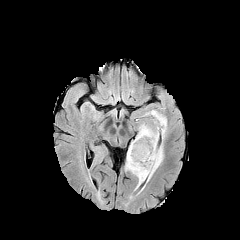
FLAIR MR.
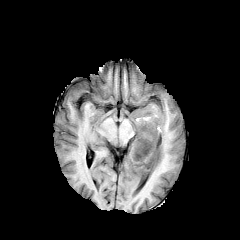
T1-weighted MRI.
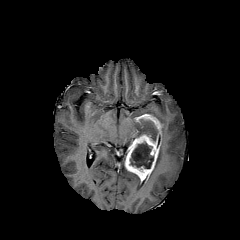
Same slice, post-contrast T1-weighted MR image.
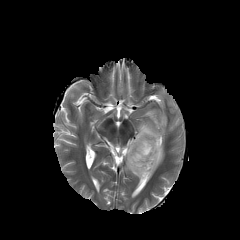
Same slice, T2-weighted MR.
2 enhancing tumor regions are located at left=125, top=134, right=160, bottom=182; left=137, top=114, right=161, bottom=133. 2 non-enhancing tumor core regions are located at left=144, top=129, right=160, bottom=148; left=129, top=141, right=154, bottom=169. 2 edema regions appear at left=145, top=110, right=167, bottom=183; left=135, top=121, right=156, bottom=137.